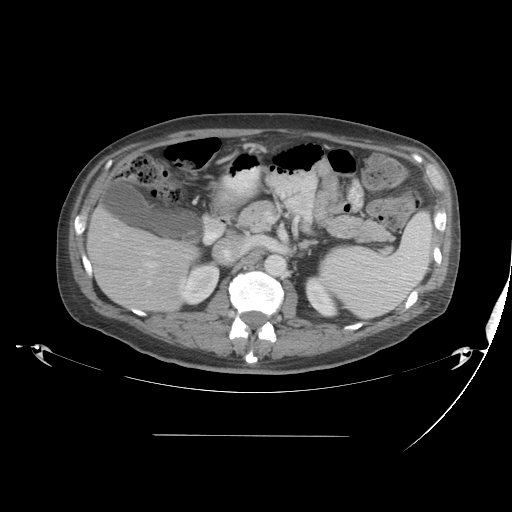 CT | Liver

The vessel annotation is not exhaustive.
Hepatic vessel: <box>147,280,151,285</box>, <box>144,251,157,255</box>, <box>103,237,108,240</box>, <box>143,261,158,275</box>, <box>113,231,119,237</box>, <box>139,270,141,273</box>.